T2-weighted MR image.
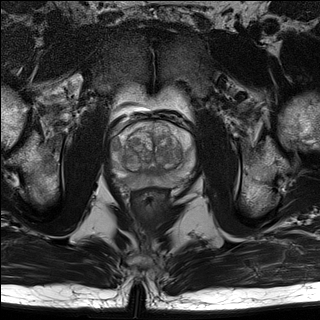
ADC magnetic resonance.
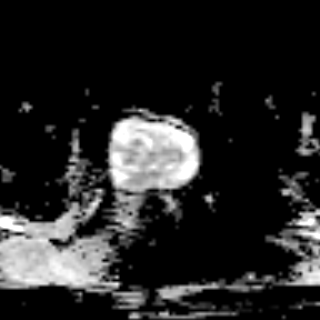
320x320 px
<segmentation>
  <prostate_transition_zone>120 122 181 174</prostate_transition_zone>
  <prostate_peripheral_zone>113 123 194 187</prostate_peripheral_zone>
</segmentation>